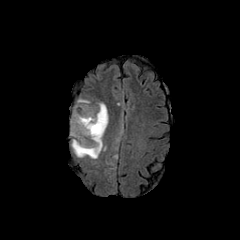
FLAIR MR image.
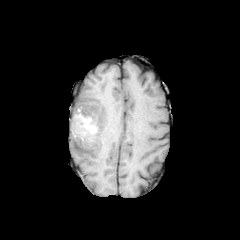
Same slice, T1-weighted MR image.
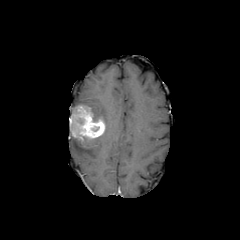
Post-contrast T1-weighted MR image.
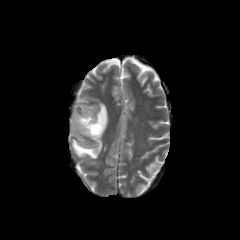
T2-weighted MRI.
Enhancing tumor: bounding box x1=69 y1=105 x2=105 y2=142.
Edema: bounding box x1=71 y1=132 x2=104 y2=159, x1=92 y1=102 x2=108 y2=128.